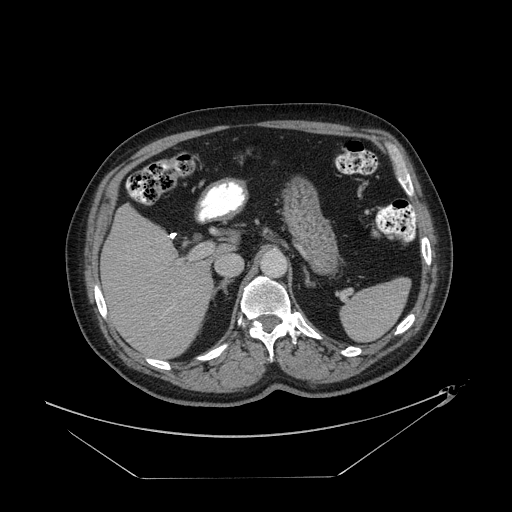
Computed tomography
Annotated regions:
- colon tumor: 163 159 174 167, 169 171 181 179